Computed tomography, Slice 35/141, Image size 512x512 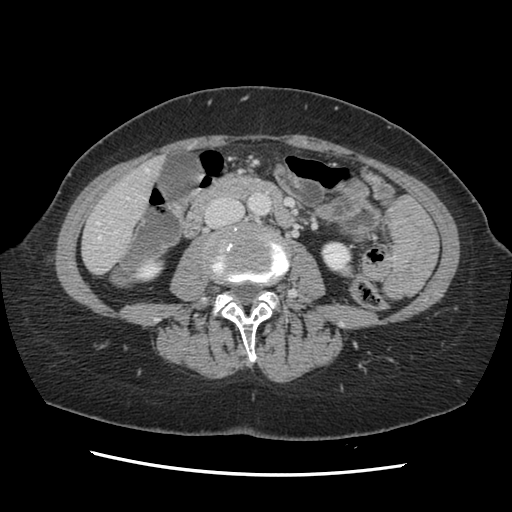 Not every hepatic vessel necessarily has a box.
3 hepatic vessel regions are located at 98 235 101 238, 97 222 98 224, 146 169 148 171.